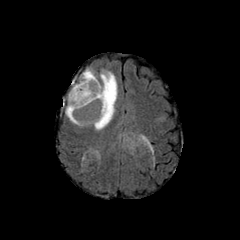
FLAIR magnetic resonance.
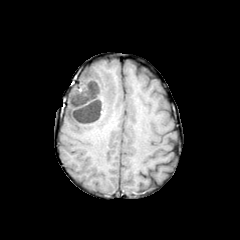
T1-weighted magnetic resonance.
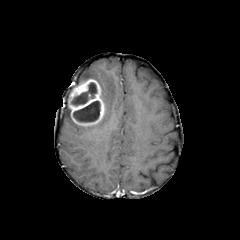
Post-contrast T1-weighted MR image of the same slice.
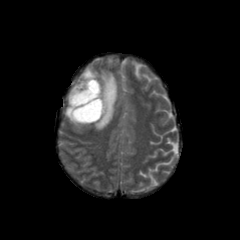
T2-weighted MRI.
240x240 px. Brain.
Enhancing tumor at <box>69,79,104,124</box>.
Edema at <box>72,69,117,130</box>, <box>65,104,76,124</box>.
Non-enhancing tumor core at <box>71,82,97,105</box>, <box>73,100,100,122</box>.